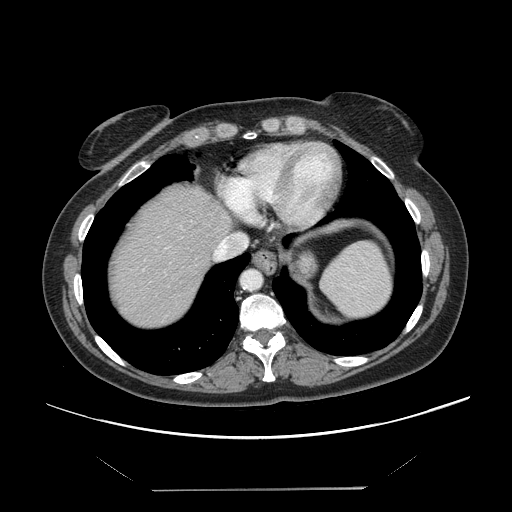 Liver; CT scan slice

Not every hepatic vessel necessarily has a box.
hepatic_vessel:
  - rect(213, 233, 244, 259)